CT slice. 512x512. Image width 480 mm.
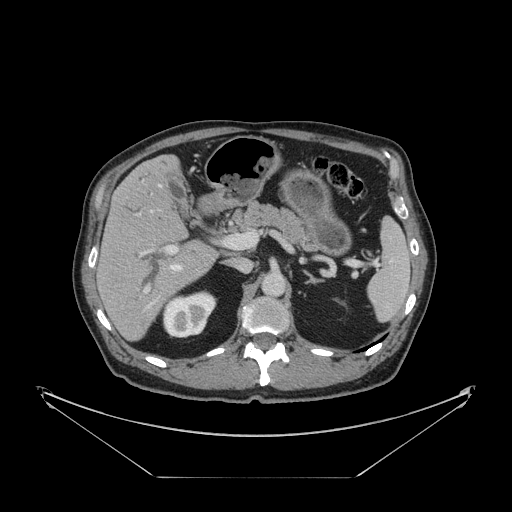 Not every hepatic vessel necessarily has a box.
- hepatic vessel: bbox=[140, 249, 153, 255]; bbox=[150, 210, 152, 212]; bbox=[136, 213, 139, 215]; bbox=[158, 185, 161, 187]; bbox=[144, 287, 148, 291]; bbox=[171, 265, 180, 270]; bbox=[146, 300, 156, 307]; bbox=[223, 231, 257, 248]; bbox=[165, 245, 177, 253]